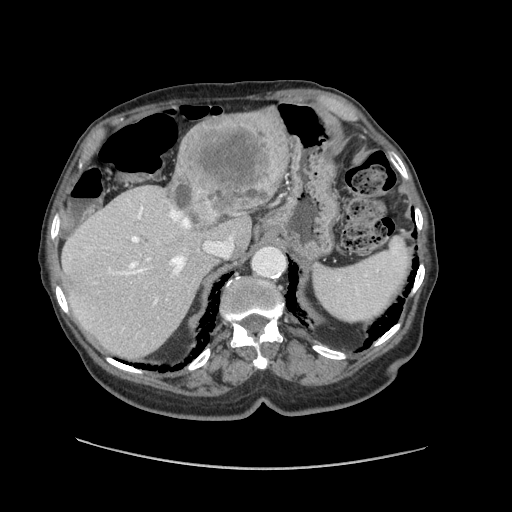
Liver | CT image
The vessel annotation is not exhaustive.
The liver tumor is at 169, 116, 285, 227. 4 hepatic vessel regions are located at 170, 255, 185, 273; 170, 210, 185, 226; 132, 236, 138, 241; 204, 237, 233, 257.